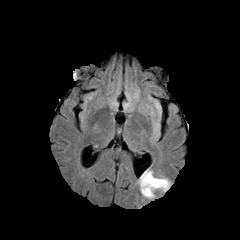
FLAIR magnetic resonance.
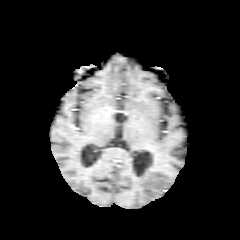
T1-weighted MR image.
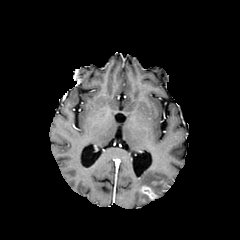
Same slice, post-contrast T1-weighted magnetic resonance.
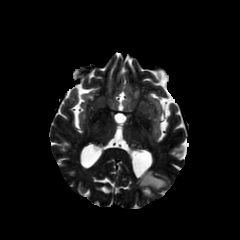
T2-weighted magnetic resonance of the same slice.
Brain
Edema at 137,168,171,198.
Enhancing tumor at 141,186,155,198.
Non-enhancing tumor core at 151,180,165,185.